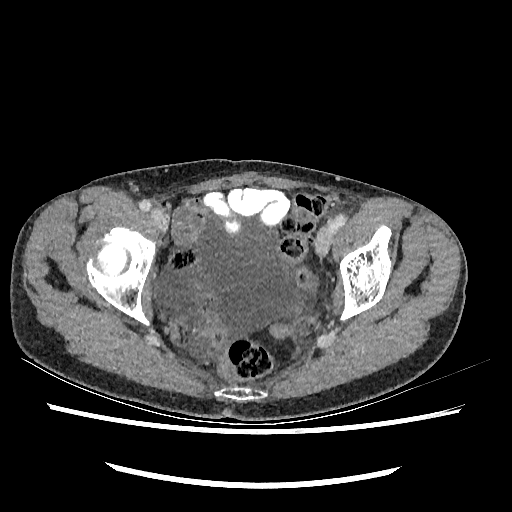

512x512 px; CT scan slice; Pelvis

{"urinary_bladder": ["<bbox>157, 217, 314, 340</bbox>"]}